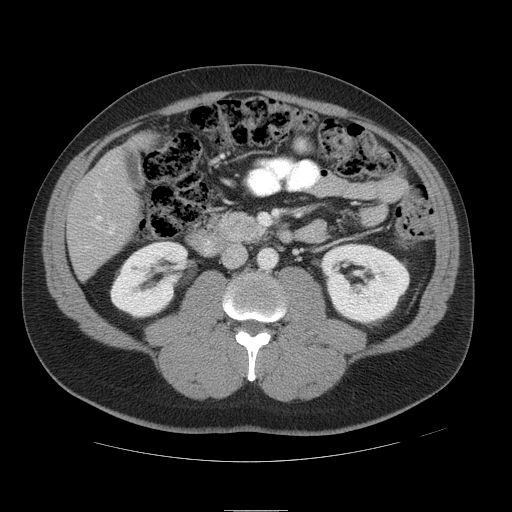 Abdomen, CT
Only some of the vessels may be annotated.
Hepatic vessel = {"x1": 108, "y1": 227, "x2": 113, "y2": 233}, {"x1": 91, "y1": 223, "x2": 93, "y2": 224}, {"x1": 96, "y1": 226, "x2": 98, "y2": 227}, {"x1": 98, "y1": 184, "x2": 99, "y2": 186}, {"x1": 96, "y1": 194, "x2": 99, "y2": 198}, {"x1": 100, "y1": 199, "x2": 101, "y2": 202}, {"x1": 97, "y1": 216, "x2": 101, "y2": 220}.